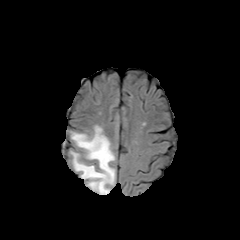
FLAIR MRI.
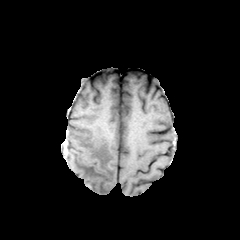
Same slice, T1-weighted MRI.
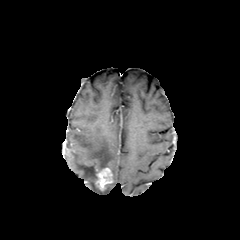
Post-contrast T1-weighted MR image of the same slice.
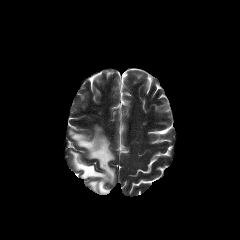
T2-weighted MRI.
Head | Image size 240x240
{
  "enhancing_tumor": [
    "(x1=95, y1=167, x2=112, y2=191)"
  ],
  "edema": [
    "(x1=68, y1=125, x2=115, y2=194)"
  ]
}